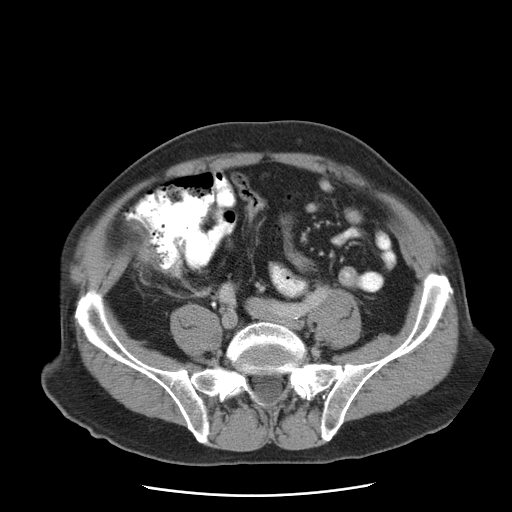
CT slice

Segmented structures:
* colon tumor: {"x1": 138, "y1": 247, "x2": 150, "y2": 263}